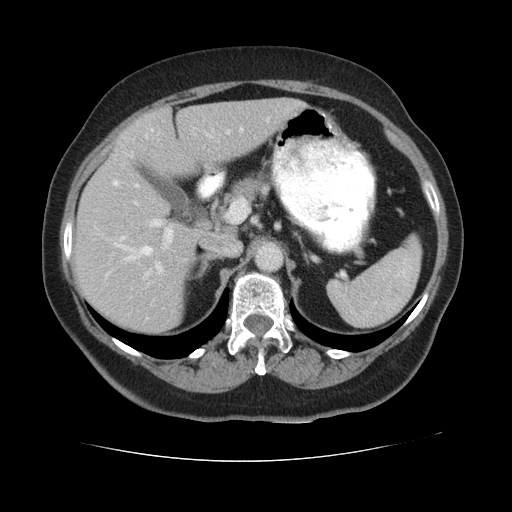

512x512 px. CT image. The pancreas appears at [222,177,258,210].